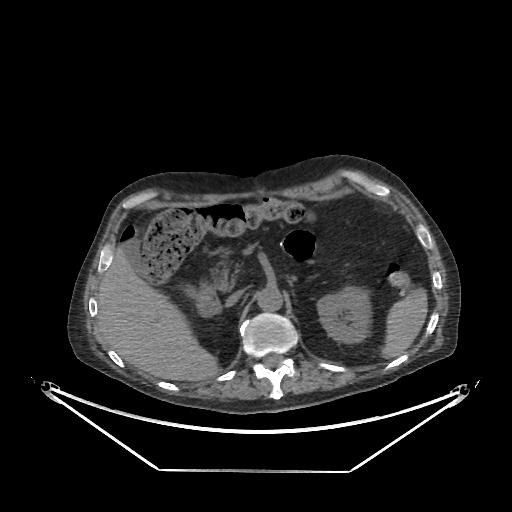

Computed tomography | Liver
Segmented structures:
- kidney: (317, 286, 372, 343)
- liver: (93, 247, 217, 380)